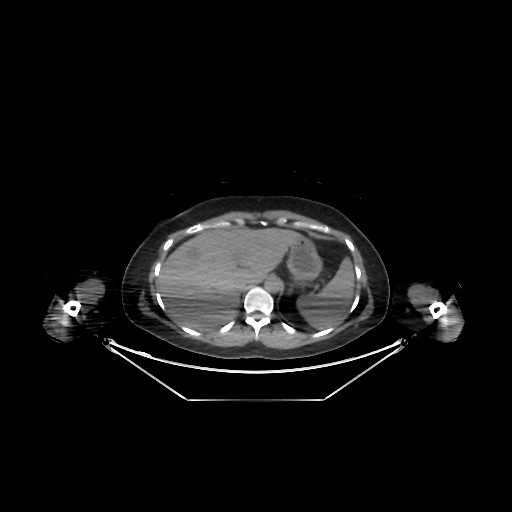
CT slice
- liver: 155,223,301,333